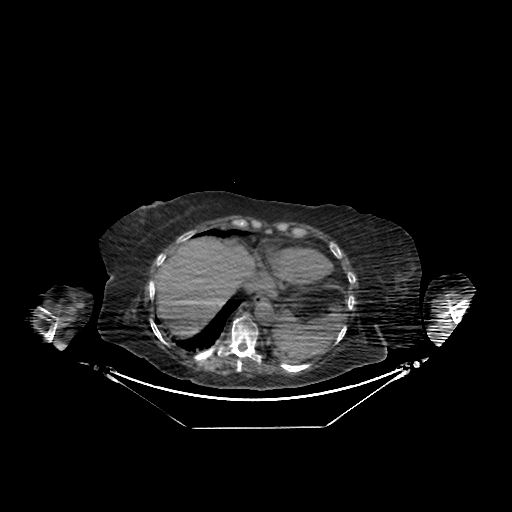 Liver. Image size 512x512. CT slice.

Liver — region(154, 236, 256, 338).